Brain
FLAIR MR.
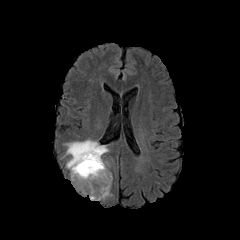
T1-weighted MRI.
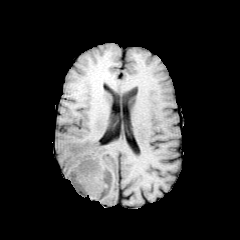
Post-contrast T1-weighted MRI.
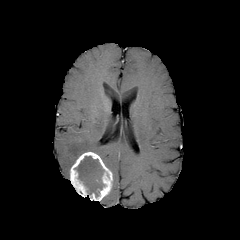
T2-weighted MR.
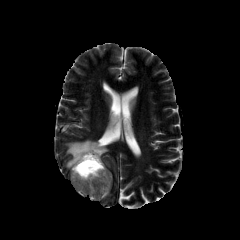
edema: {"x1": 64, "y1": 139, "x2": 109, "y2": 169} | non-enhancing tumor core: {"x1": 75, "y1": 156, "x2": 103, "y2": 194} | enhancing tumor: {"x1": 70, "y1": 152, "x2": 112, "y2": 200}